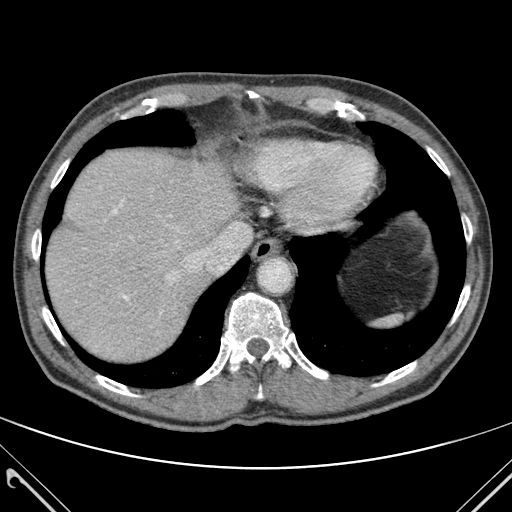
Computed tomography

Segmented structures:
• lung: x1=290, y1=122, x2=465, y2=376; x1=69, y1=256, x2=249, y2=387; x1=42, y1=110, x2=194, y2=244
• liver: x1=46, y1=149, x2=240, y2=361
• bone: x1=452, y1=286, x2=469, y2=322; x1=428, y1=148, x2=449, y2=174; x1=196, y1=293, x2=327, y2=384; x1=246, y1=91, x2=258, y2=97; x1=43, y1=307, x2=63, y2=343; x1=32, y1=230, x2=41, y2=259; x1=51, y1=160, x2=68, y2=187; x1=374, y1=362, x2=415, y2=385; x1=463, y1=217, x2=472, y2=241; x1=96, y1=376, x2=136, y2=396